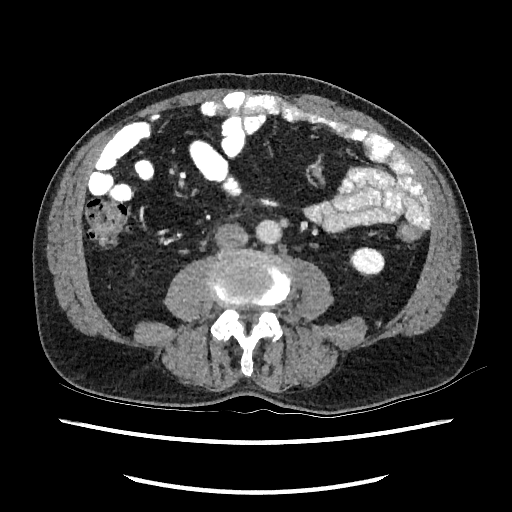 Computed tomography
The kidney lies within bbox(350, 247, 384, 274).